Slice index 43. Field of view 400x400 mm. CT slice. Image size 512x512. 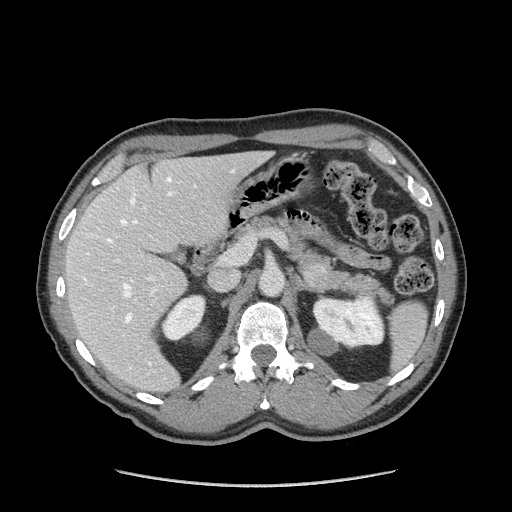
The pancreatic tumor is bounded by 305,264,328,286. The pancreas is bounded by 235,217,390,301.